Slice index 63
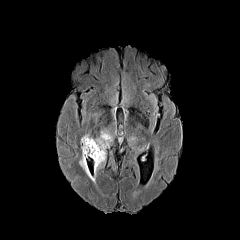
FLAIR MR.
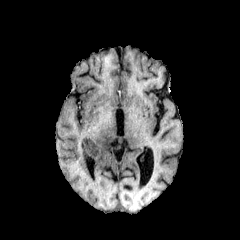
T1-weighted MRI.
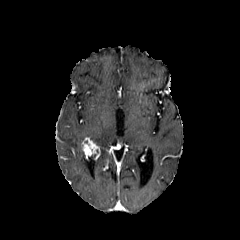
Post-contrast T1-weighted MR image of the same slice.
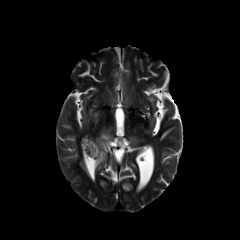
T2-weighted magnetic resonance.
- non-enhancing tumor core: {"x1": 87, "y1": 150, "x2": 97, "y2": 160}
- enhancing tumor: {"x1": 81, "y1": 138, "x2": 100, "y2": 158}
- edema: {"x1": 93, "y1": 129, "x2": 112, "y2": 169}, {"x1": 79, "y1": 151, "x2": 95, "y2": 182}